Medial temporal lobe. MRI slice. Image size 36x51. Field of view 36 mm wide, 1.00 mm slice spacing. 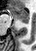 Segmented structures:
• anterior hippocampus: <box>12,6,29,21</box>
• posterior hippocampus: <box>22,22,28,23</box>